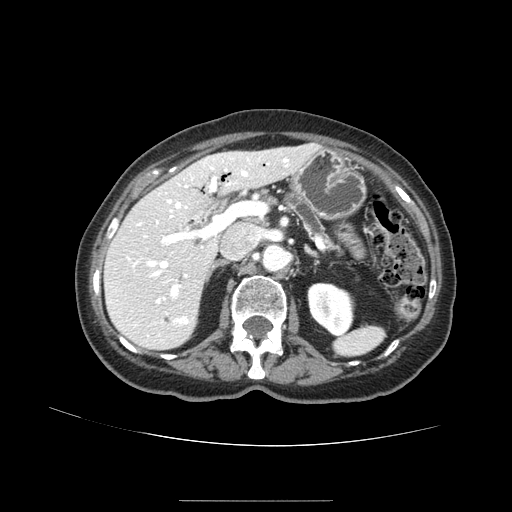
CT image
Pancreas: bounding box bbox(285, 194, 336, 250).